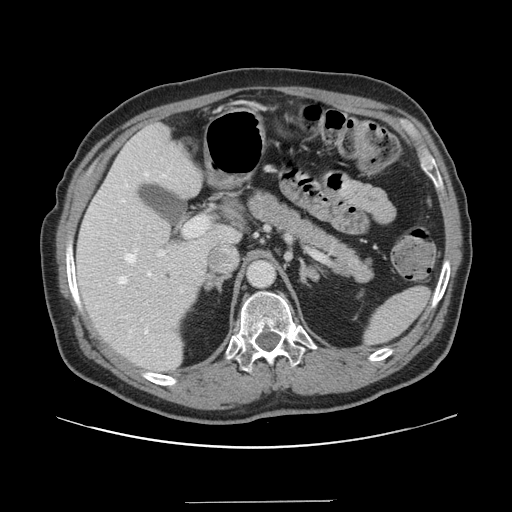
Computed tomography
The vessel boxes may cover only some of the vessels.
Hepatic vessel — rect(129, 330, 131, 332); rect(145, 172, 147, 175); rect(157, 251, 164, 255); rect(184, 217, 206, 236); rect(148, 272, 150, 275); rect(144, 327, 147, 334); rect(118, 276, 126, 283); rect(125, 254, 135, 262).